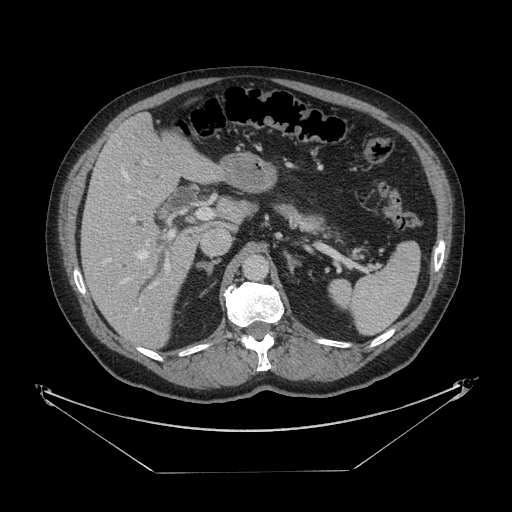

Computed tomography; Image size 512x512
The pancreas is bounded by <box>276,205,325,231</box>.